FLAIR MR image.
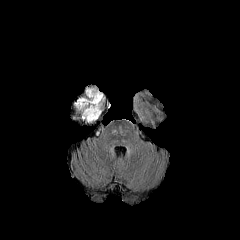
T1-weighted MR image.
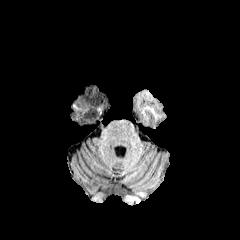
Post-contrast T1-weighted MRI.
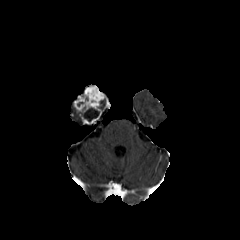
T2-weighted MR image.
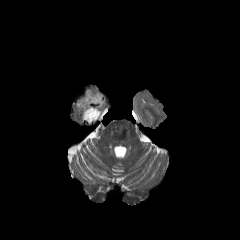
240x240 px.
2 non-enhancing tumor core regions are located at x1=70 y1=102 x2=81 y2=123, x1=83 y1=107 x2=99 y2=121. The enhancing tumor is located at x1=73 y1=84 x2=110 y2=127.